CT slice; 512x512; Image width 340 mm; Slice 256/401

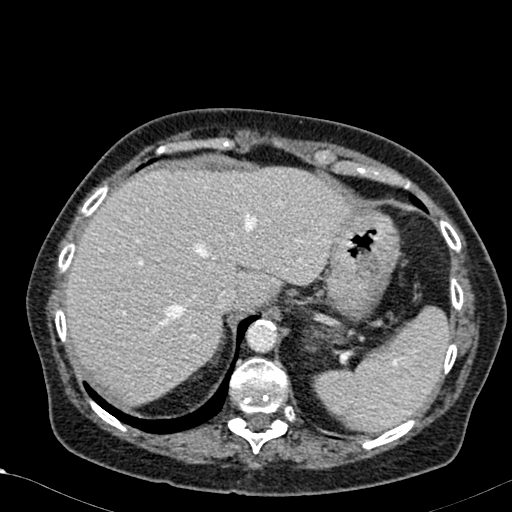
The liver is bounded by bbox(67, 168, 346, 403).